CT image; Slice 29 of 73; 512x512
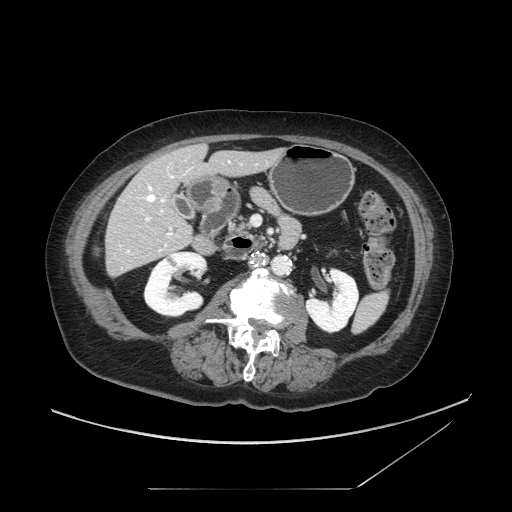
Pancreas — x1=234 y1=222 x2=252 y2=232.